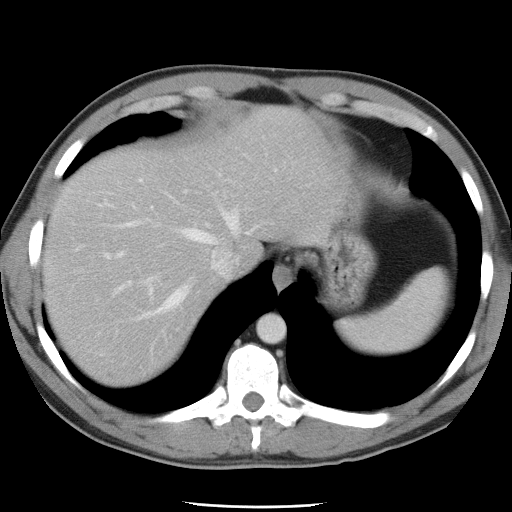 CT scan slice | Image size 512x512

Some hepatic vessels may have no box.
Hepatic vessel at <box>104,254,110,257</box>, <box>120,221,140,226</box>, <box>144,278,155,294</box>, <box>115,281,131,291</box>, <box>99,202,108,206</box>, <box>139,283,190,318</box>, <box>219,207,243,235</box>, <box>176,223,218,245</box>, <box>247,230,252,233</box>, <box>211,249,231,276</box>, <box>116,252,123,256</box>.